Abdomen, Slice 11 of 36, Image width 479 mm, CT scan slice 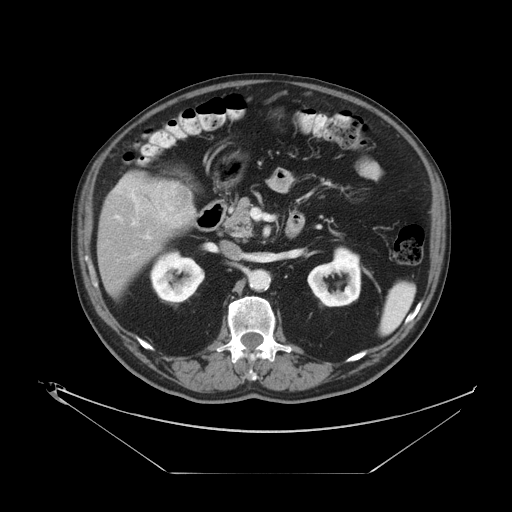

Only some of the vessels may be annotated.
hepatic vessel: region(127, 187, 142, 210); region(175, 213, 184, 222); region(165, 203, 173, 210); region(116, 180, 125, 192); region(144, 234, 149, 237); region(144, 185, 168, 205); region(133, 220, 137, 225); region(172, 186, 174, 187); region(160, 211, 170, 222); region(114, 215, 120, 219) | liver tumor: region(167, 186, 190, 209)